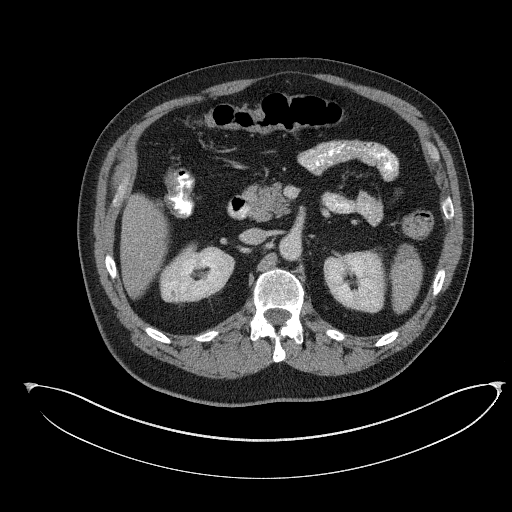
CT.
Pancreas — region(249, 183, 289, 222).